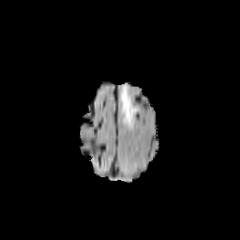
FLAIR MRI.
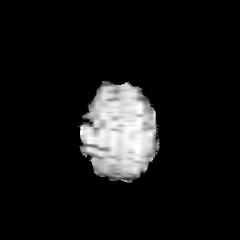
T1-weighted MR.
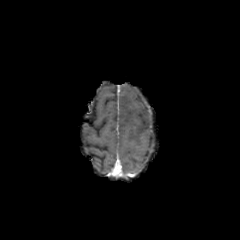
Same slice, post-contrast T1-weighted MR image.
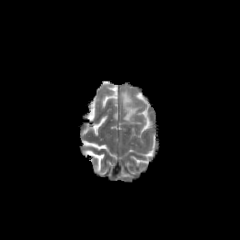
T2-weighted MR.
Brain
edema:
  - 121,87,137,124